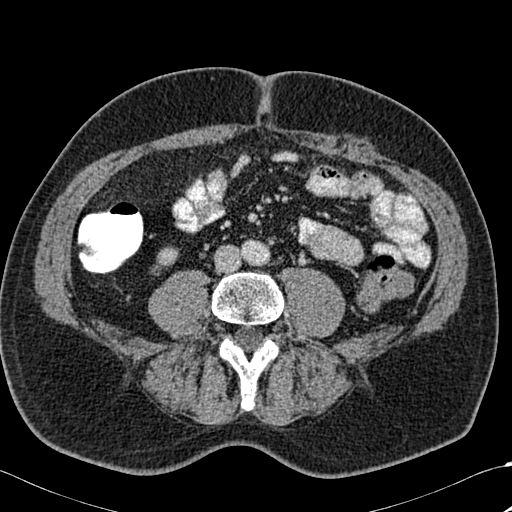
CT slice; Image size 512x512
kidney: {"x1": 161, "y1": 251, "x2": 173, "y2": 261} | bone: {"x1": 219, "y1": 336, "x2": 278, "y2": 409}, {"x1": 211, "y1": 272, "x2": 284, "y2": 326}